CT | 512x512 px | Slice 43/113 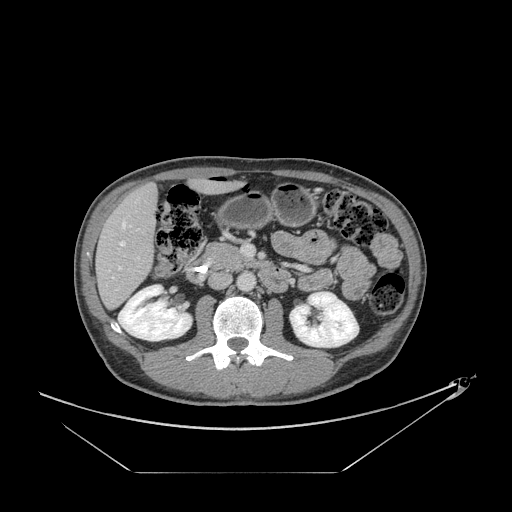
<segmentation>
  <pancreas>region(205, 243, 239, 266)</pancreas>
</segmentation>